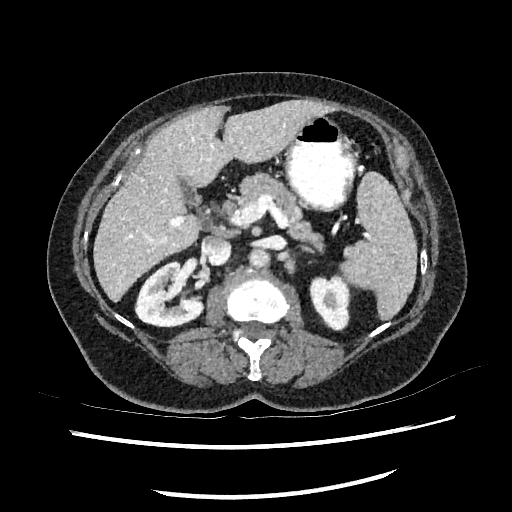

CT image

2 kidney regions appear at [136, 262, 202, 325], [311, 278, 347, 328]. The hepatic lesion is bounded by [102, 242, 112, 253]. The liver is bounded by [94, 101, 327, 301].